Head | 240x240 | Slice 107/155
FLAIR MR image.
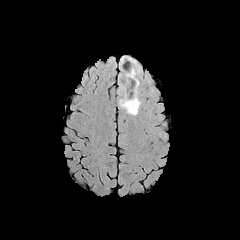
T1-weighted magnetic resonance.
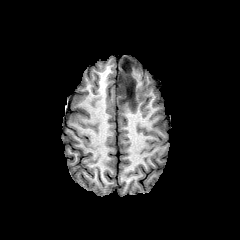
Post-contrast T1-weighted MRI.
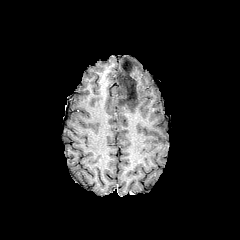
T2-weighted MR.
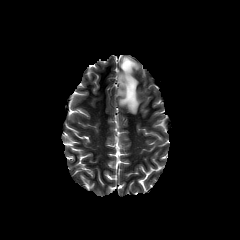
non-enhancing tumor core: 118, 72, 136, 107 | edema: 118, 68, 126, 88; 118, 56, 141, 115